Image size 512x512; Computed tomography; Image width 333 mm; Abdomen 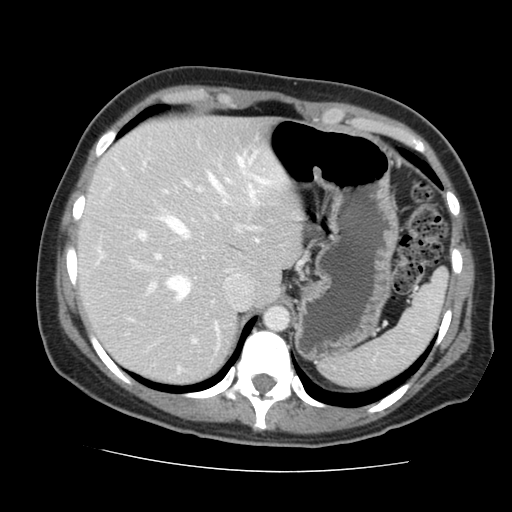 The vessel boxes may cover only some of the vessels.
Principal 15 of 18 hepatic vessel regions: bounding box (97, 248, 101, 256), (138, 232, 145, 239), (225, 179, 230, 182), (184, 181, 189, 185), (250, 228, 254, 229), (166, 276, 189, 298), (147, 283, 154, 293), (206, 172, 222, 193), (222, 199, 226, 202), (248, 184, 258, 204), (215, 324, 217, 332), (155, 255, 159, 259), (197, 188, 201, 191), (236, 155, 274, 184), (192, 339, 195, 342).